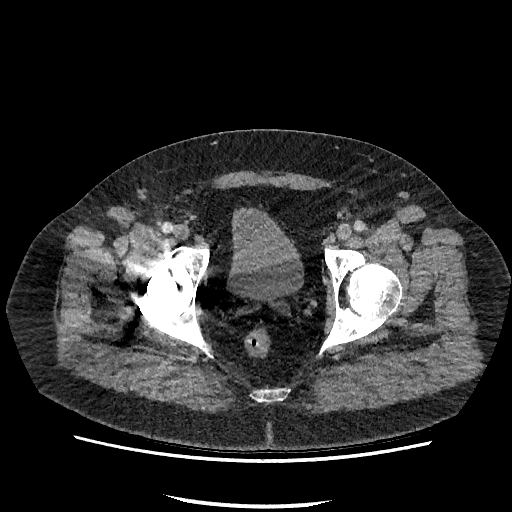
Pelvis. CT slice. <segmentation>
  <urinary_bladder>bbox=[228, 207, 303, 303]</urinary_bladder>
</segmentation>